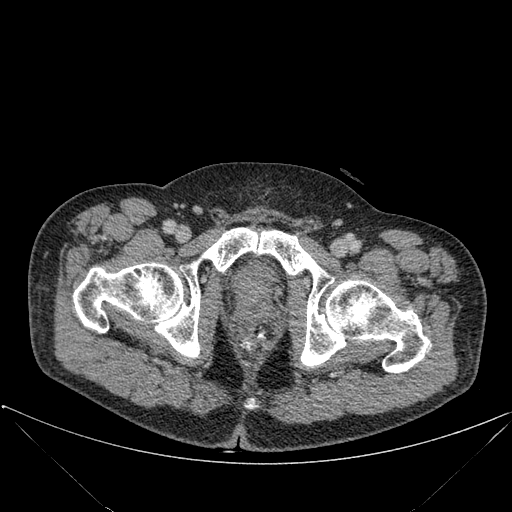
CT. 512x512. 2 bone regions appear at (73, 228, 430, 372), (247, 399, 254, 407).